FLAIR MR image.
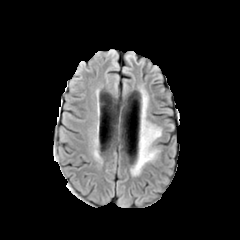
T1-weighted magnetic resonance.
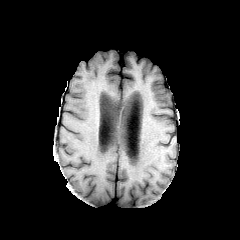
Post-contrast T1-weighted MRI.
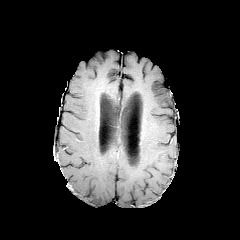
T2-weighted MRI.
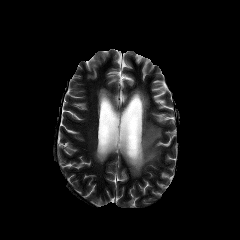
Edema — <box>131,93,161,175</box>.